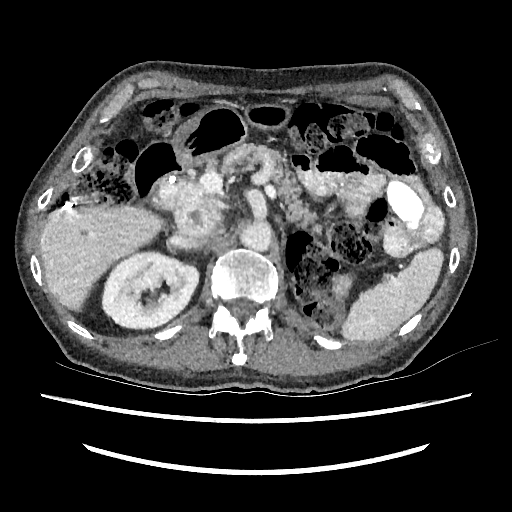 Image size 512x512 | CT image | Abdomen

Annotated regions:
• kidney: box(102, 253, 198, 328)
• liver: box(41, 206, 159, 308)